CT, Abdomen

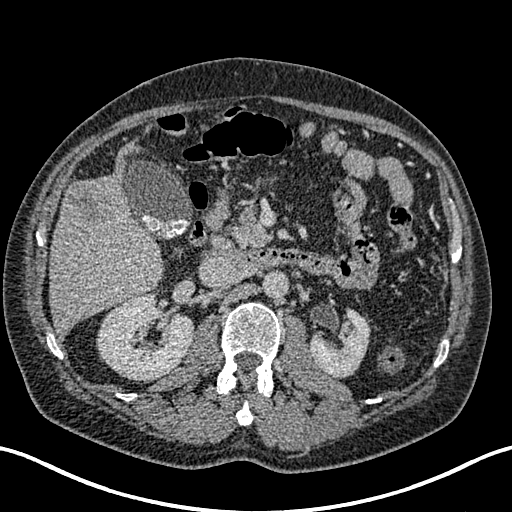

{
  "liver": [
    "bbox(49, 138, 163, 335)",
    "bbox(142, 123, 153, 135)"
  ],
  "kidney": [
    "bbox(311, 310, 368, 376)",
    "bbox(98, 295, 192, 379)"
  ],
  "focal_liver_lesion": [
    "bbox(65, 181, 112, 222)"
  ]
}